Head; 240x240 px; Slice 112/155
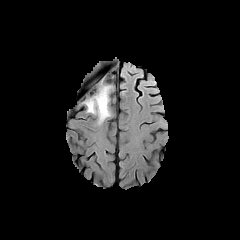
FLAIR MRI.
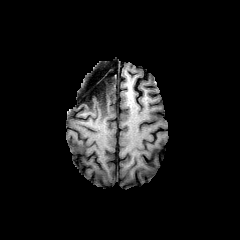
T1-weighted MR of the same slice.
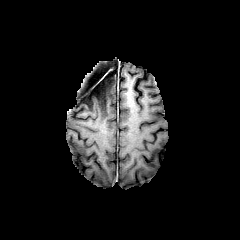
Post-contrast T1-weighted MR.
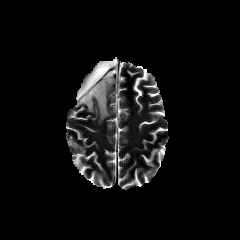
T2-weighted MRI.
edema: box(82, 84, 112, 121) | non-enhancing tumor core: box(82, 82, 108, 105)